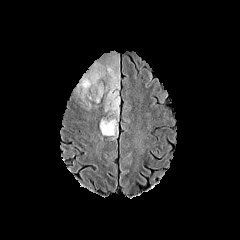
FLAIR MRI.
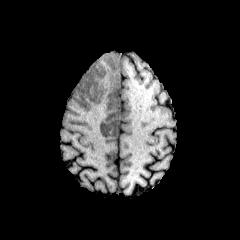
T1-weighted magnetic resonance.
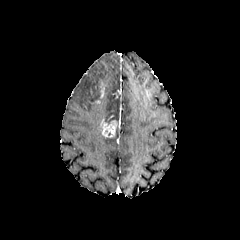
Same slice, post-contrast T1-weighted magnetic resonance.
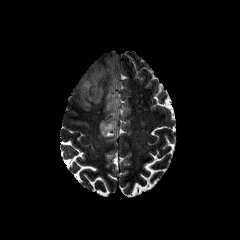
T2-weighted MR of the same slice.
edema: box=[105, 66, 120, 122]; box=[79, 69, 105, 100] | enhancing tumor: box=[100, 119, 117, 136]; box=[100, 82, 104, 98]